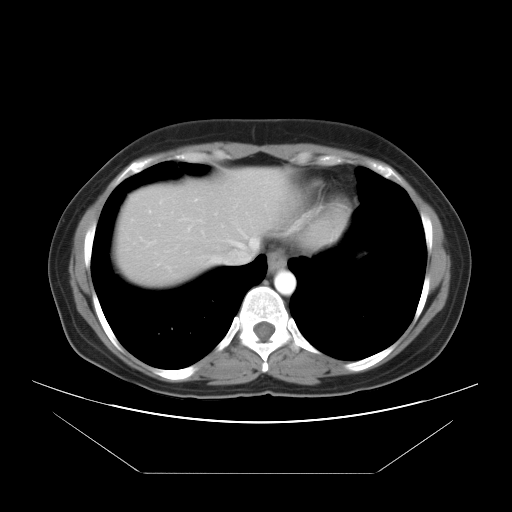 CT image
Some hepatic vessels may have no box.
4 hepatic vessel regions are located at 213,258,218,259; 236,243,242,247; 251,239,256,247; 224,260,228,261.